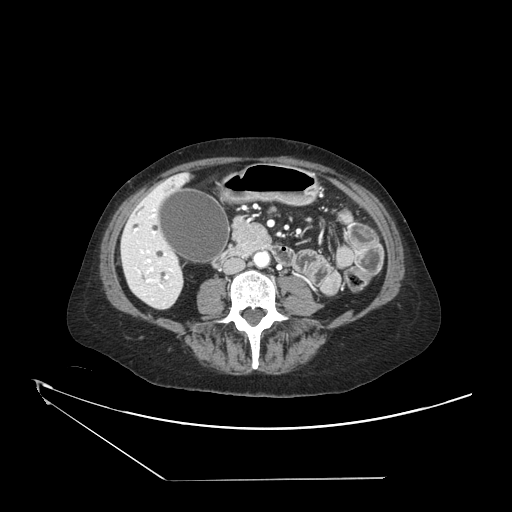 CT scan slice
Segmented structures:
• pancreas: 231 218 272 257